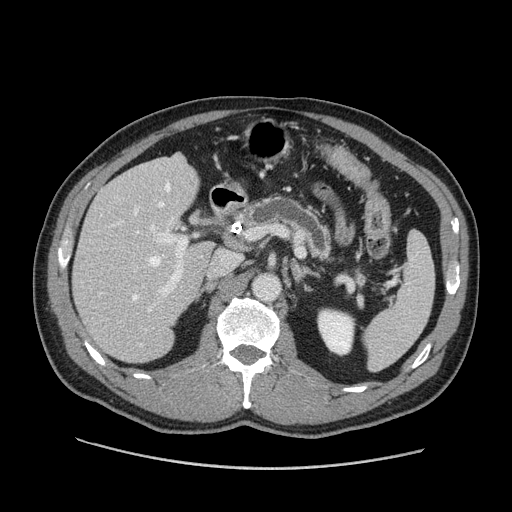
CT slice

{"pancreas": ["region(241, 196, 335, 263)"]}